FLAIR MRI.
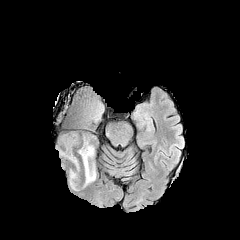
T1-weighted MRI.
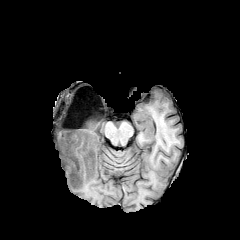
Post-contrast T1-weighted MR.
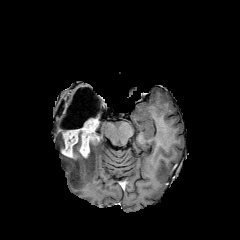
T2-weighted MR.
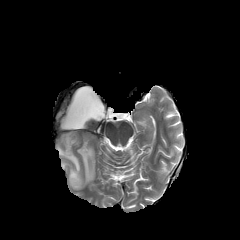
Head
Annotated regions:
• non-enhancing tumor core: <bbox>64, 129, 97, 161</bbox>, <bbox>78, 95, 103, 123</bbox>
• edema: <bbox>64, 140, 96, 190</bbox>
• enhancing tumor: <bbox>61, 132, 77, 158</bbox>, <bbox>86, 123, 97, 131</bbox>, <bbox>80, 136, 89, 157</bbox>, <bbox>81, 115, 98, 129</bbox>